CT 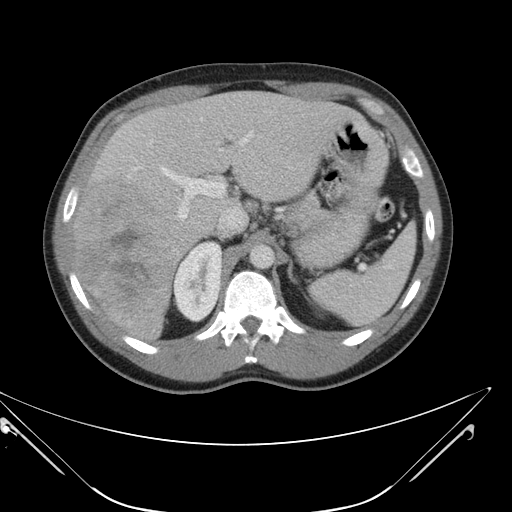
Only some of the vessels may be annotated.
hepatic vessel: (left=127, top=175, right=130, bottom=178), (left=162, top=168, right=224, bottom=202), (left=150, top=140, right=152, bottom=146), (left=195, top=134, right=197, bottom=136), (left=133, top=167, right=136, bottom=170), (left=219, top=207, right=243, bottom=228), (left=239, top=131, right=252, bottom=145), (left=178, top=204, right=188, bottom=218), (left=220, top=148, right=221, bottom=150) | liver tumor: (left=76, top=183, right=174, bottom=315)